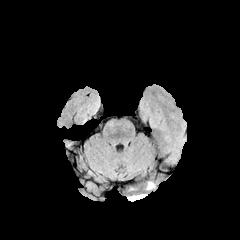
FLAIR magnetic resonance.
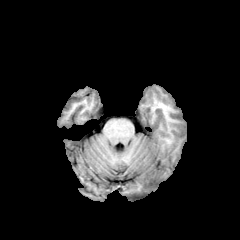
T1-weighted MR image of the same slice.
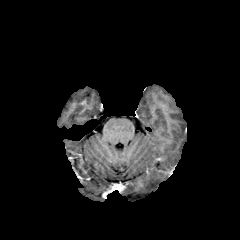
Post-contrast T1-weighted MR image of the same slice.
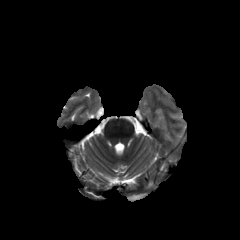
T2-weighted magnetic resonance.
edema:
  - <bbox>146, 181, 155, 189</bbox>
  - <bbox>129, 194, 147, 201</bbox>